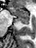

36x48 px; MRI

Annotated regions:
• anterior hippocampus: box=[10, 7, 29, 19]
• posterior hippocampus: box=[18, 20, 28, 24]